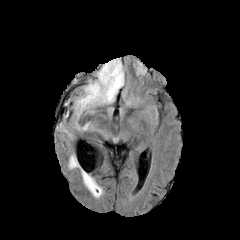
FLAIR MR image.
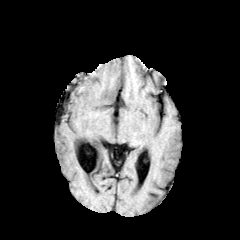
Same slice, T1-weighted magnetic resonance.
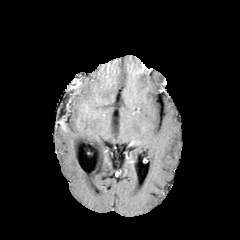
Post-contrast T1-weighted MR image.
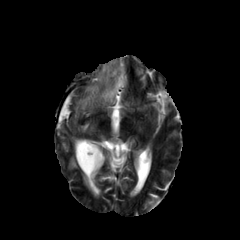
T2-weighted MR image.
Head.
3 edema regions are located at [x1=60, y1=123, x2=72, y2=136], [x1=68, y1=153, x2=104, y2=198], [x1=75, y1=60, x2=126, y2=117].